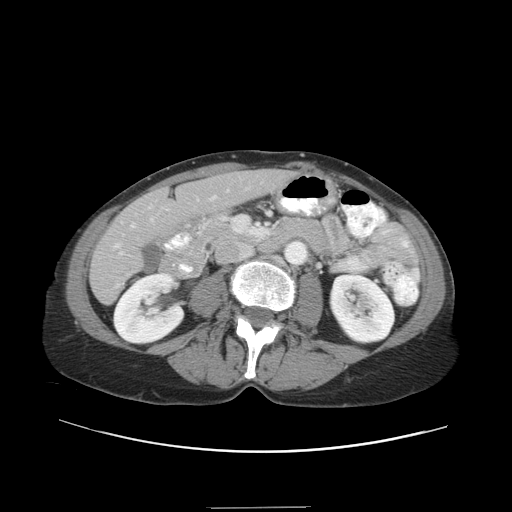 Liver. Computed tomography. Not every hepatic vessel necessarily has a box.
hepatic_vessel:
  - (x1=150, y1=217, x2=153, y2=221)
  - (x1=131, y1=223, x2=135, y2=227)
  - (x1=163, y1=208, x2=168, y2=210)
  - (x1=196, y1=198, x2=198, y2=200)
  - (x1=115, y1=244, x2=121, y2=248)
  - (x1=135, y1=214, x2=137, y2=215)
  - (x1=119, y1=250, x2=123, y2=254)
  - (x1=116, y1=284, x2=119, y2=287)
  - (x1=209, y1=195, x2=216, y2=200)
  - (x1=226, y1=190, x2=228, y2=191)